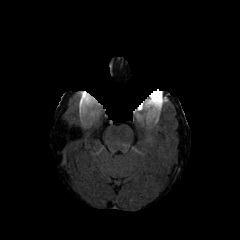
FLAIR MR image.
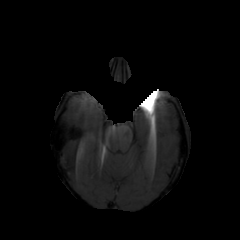
T1-weighted MR.
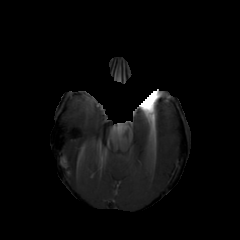
Post-contrast T1-weighted magnetic resonance.
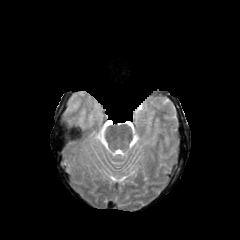
T2-weighted MRI.
Head
<segmentation>
  <enhancing_tumor>(134, 106, 145, 115)</enhancing_tumor>
  <edema>(156, 98, 165, 109)</edema>
  <non-enhancing_tumor_core>(139, 92, 165, 124)</non-enhancing_tumor_core>
</segmentation>